FLAIR MR image.
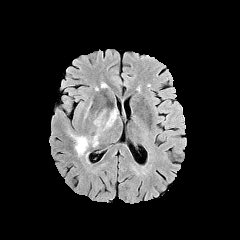
T1-weighted MRI.
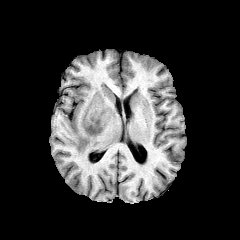
Post-contrast T1-weighted MR image.
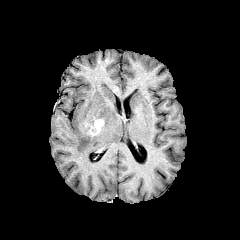
T2-weighted MR image.
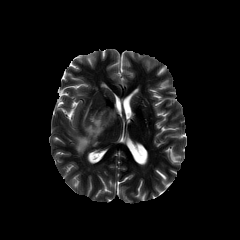
Brain
2 edema regions are bounded by [103,107,118,130], [68,131,101,156]. The enhancing tumor is located at [83,117,104,136].